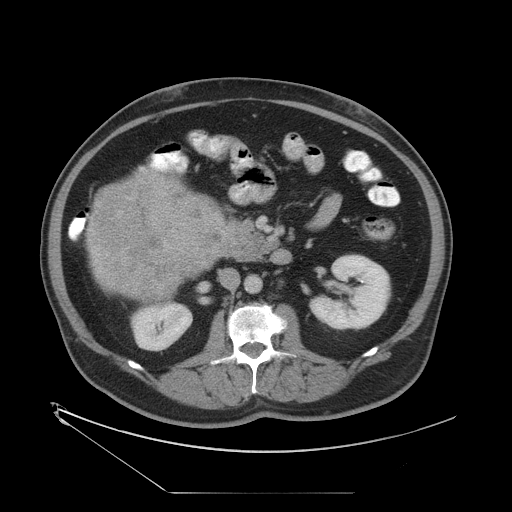 CT image. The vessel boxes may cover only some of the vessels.
Liver tumor: bounding box 88, 169, 229, 300.